CT image.
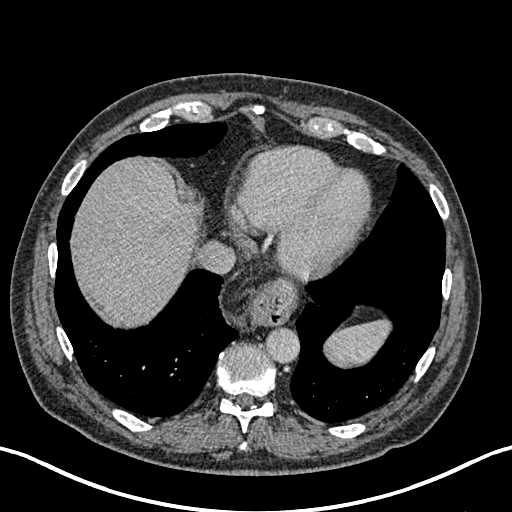 liver: <box>72,156,201,324</box>